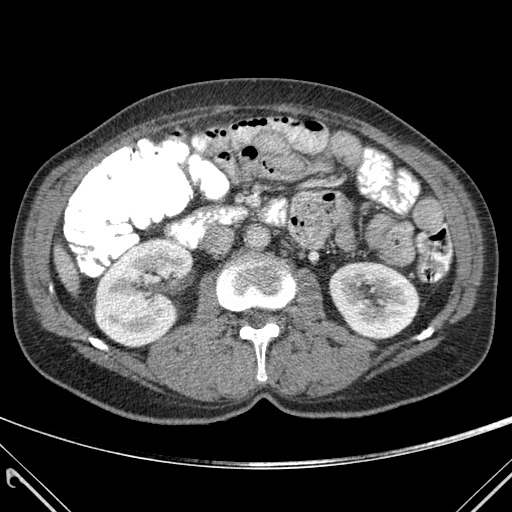

Image size 512x512, CT
{
  "liver": [
    "region(55, 245, 72, 274)",
    "region(62, 267, 78, 294)"
  ],
  "kidney": [
    "region(96, 240, 186, 345)",
    "region(330, 263, 418, 337)"
  ],
  "bone": [
    "region(217, 261, 295, 310)",
    "region(417, 328, 432, 339)",
    "region(240, 323, 278, 380)",
    "region(89, 338, 106, 348)"
  ]
}